Field of view 360x360 mm, 512x512, Abdomen, CT scan slice, Slice index 14
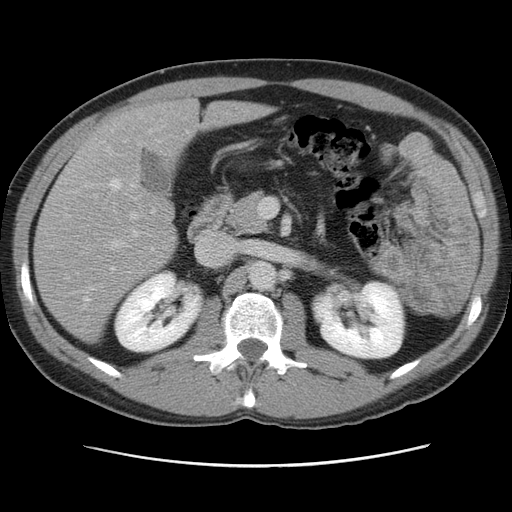
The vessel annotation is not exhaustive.
<segmentation>
  <hepatic_vessel>84, 298, 89, 301; 130, 212, 137, 219; 111, 267, 114, 270; 152, 209, 155, 213; 108, 147, 112, 154; 149, 130, 151, 133; 111, 241, 123, 249; 111, 179, 121, 190; 134, 232, 138, 236</hepatic_vessel>
</segmentation>